CT scan slice

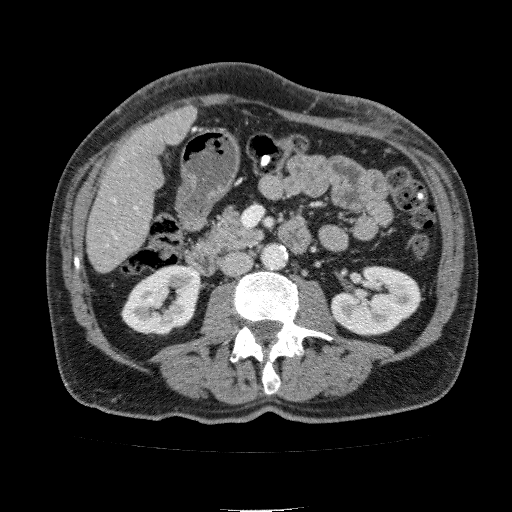 • liver: [x1=88, y1=106, x2=197, y2=270]
• kidney: [x1=332, y1=267, x2=419, y2=333], [x1=123, y1=266, x2=199, y2=333]